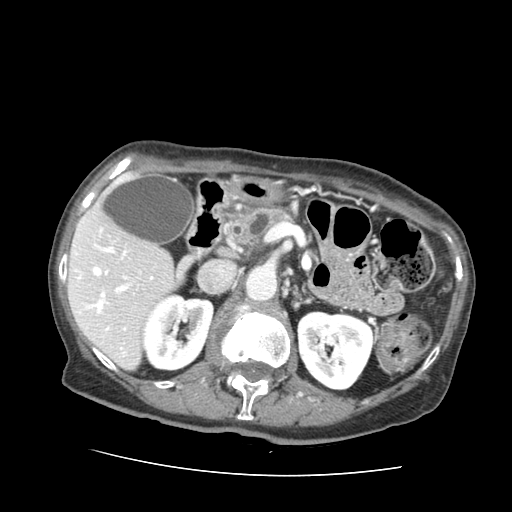 Abdomen. CT.
<segmentation>
  <pancreas>225, 202, 292, 250</pancreas>
</segmentation>